Slice 50 of 90 | MRI slice 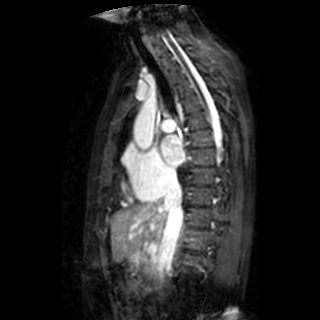
<segmentation>
  <left_atrium>(x1=160, y1=135, x2=184, y2=167)</left_atrium>
</segmentation>